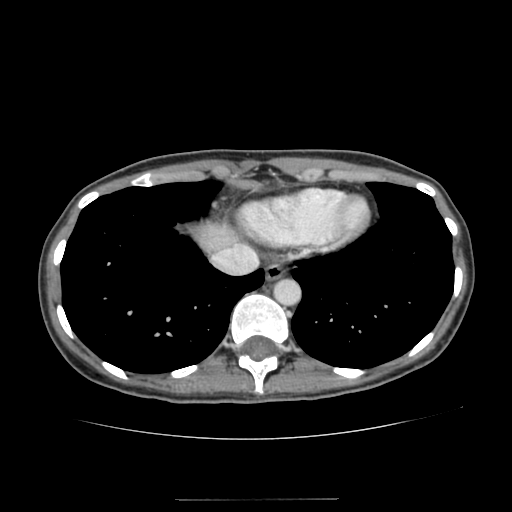
Abdomen; Computed tomography

<segmentation>
  <liver><bbox>194, 222, 239, 254</bbox></liver>
</segmentation>